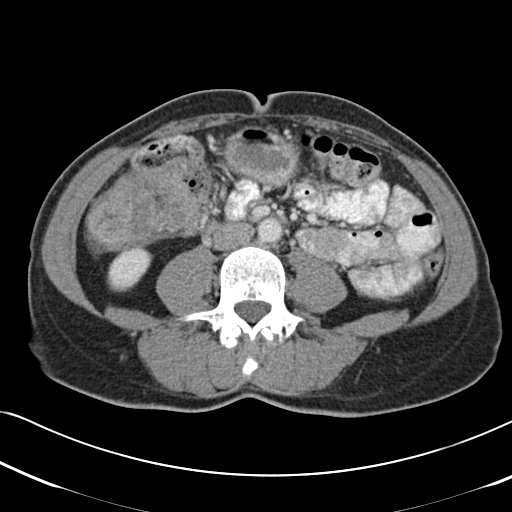 CT image; 512x512
Colon tumor: bounding box <box>88,158,200,249</box>.